Slice 65/155. 240x240 px. Head.
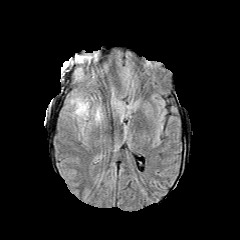
FLAIR MR.
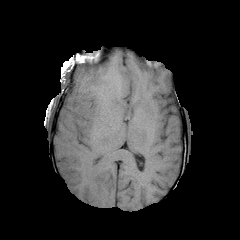
T1-weighted MRI.
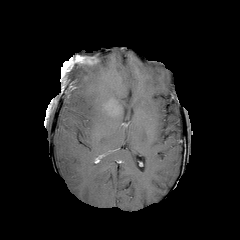
Post-contrast T1-weighted magnetic resonance.
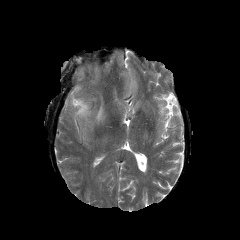
T2-weighted MR image of the same slice.
Enhancing tumor at 103,99,122,116.
Edema at 95,107,102,121; 71,98,89,119.